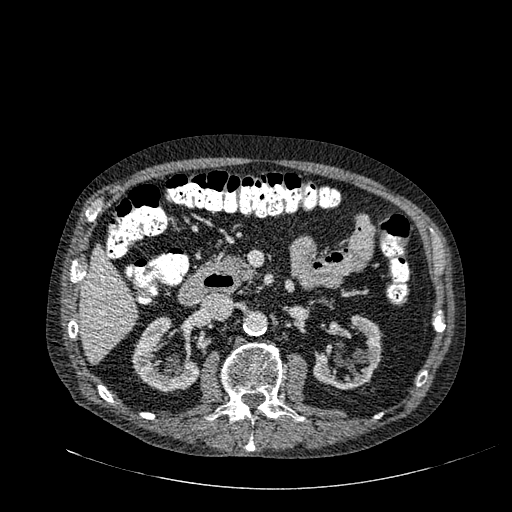

CT scan slice

The liver lies within (81, 247, 136, 363). 3 kidney regions are bounded by (132, 316, 199, 392), (328, 321, 350, 338), (313, 314, 381, 389).